Brain.
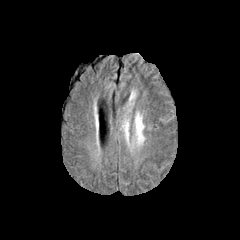
FLAIR magnetic resonance.
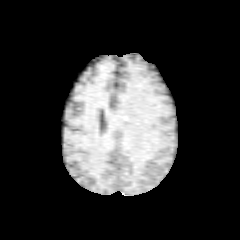
T1-weighted MR image of the same slice.
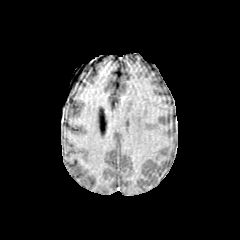
Post-contrast T1-weighted MR.
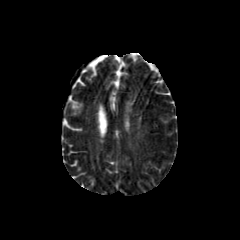
T2-weighted MRI.
Findings:
• edema: [x1=136, y1=114, x2=143, y2=139]